Head | 240x240 px
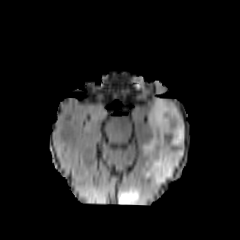
FLAIR MR image.
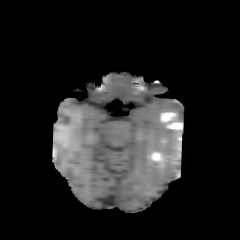
Same slice, T1-weighted MR image.
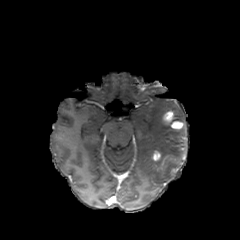
Post-contrast T1-weighted MR image.
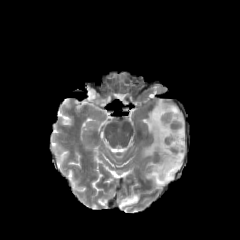
T2-weighted MRI.
Enhancing tumor: 152, 150, 160, 160; 164, 111, 174, 123; 171, 121, 184, 129.
Edema: 119, 194, 139, 204; 143, 98, 186, 185.
Non-enhancing tumor core: 165, 155, 181, 162; 170, 133, 185, 147; 162, 117, 182, 126.